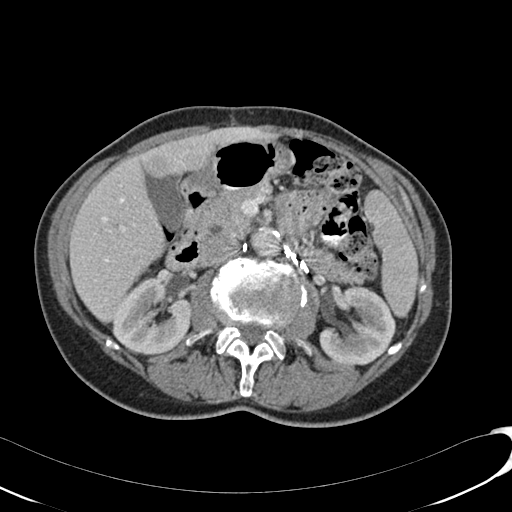
Computed tomography
<segmentation>
  <liver_lesion>box=[147, 157, 167, 176]</liver_lesion>
  <liver>box=[70, 128, 275, 322]</liver>
  <kidney>box=[113, 279, 190, 353]; box=[320, 287, 394, 365]</kidney>
</segmentation>